CT scan slice. Abdomen.
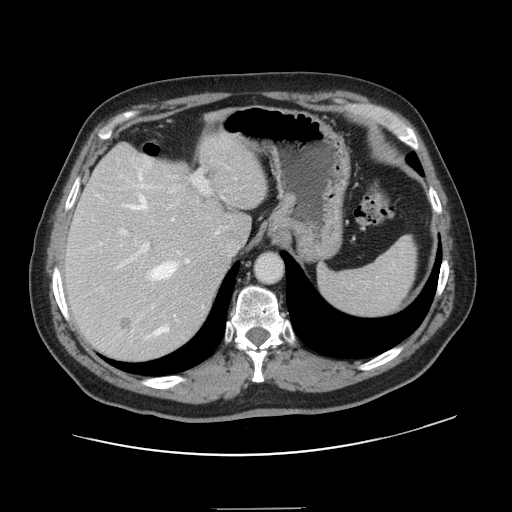

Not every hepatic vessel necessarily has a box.
12 hepatic vessel regions appear at 120 243 148 265, 151 262 176 277, 186 259 188 261, 137 182 149 187, 193 170 206 187, 120 230 125 233, 145 336 148 338, 131 197 146 209, 138 169 141 178, 156 326 168 333, 100 243 101 244, 169 190 172 192. 2 liver tumor regions are located at 162 170 175 184, 118 318 134 332.